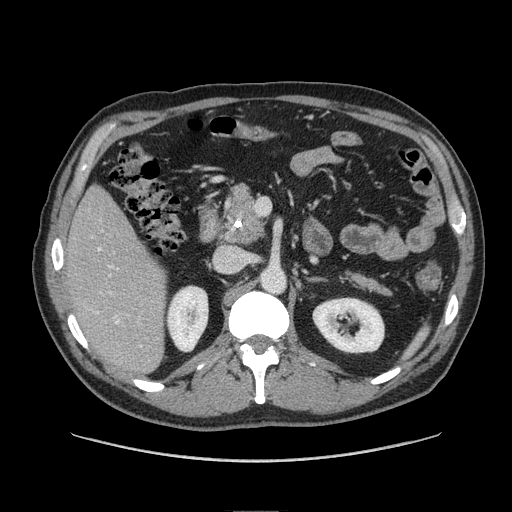
Abdomen | CT scan slice
Annotated regions:
- pancreas: bbox(338, 267, 395, 301); bbox(218, 182, 269, 246)